512x512 | CT 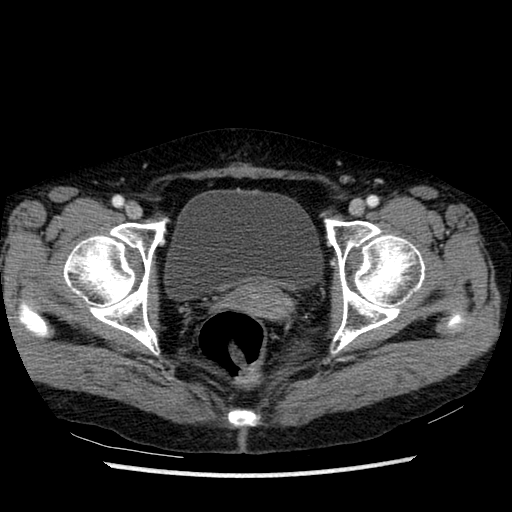
Urinary bladder: bounding box bbox(163, 189, 324, 301).